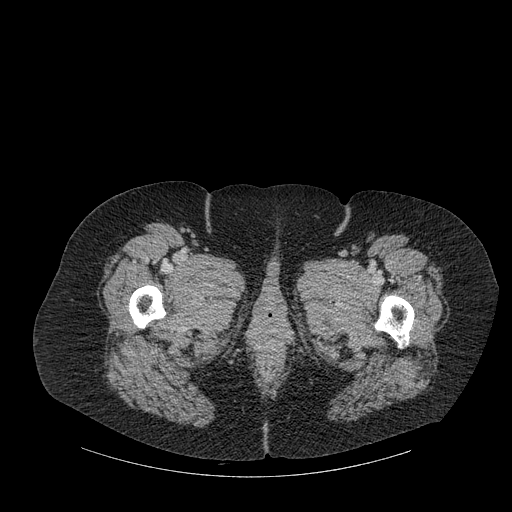
Computed tomography; Image size 512x512
Bone: bounding box (x1=129, y1=285, x2=165, y2=327), (x1=375, y1=295, x2=414, y2=347).